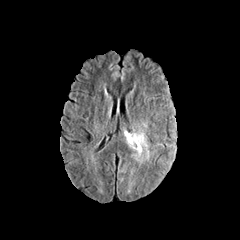
FLAIR MRI.
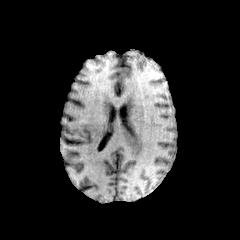
T1-weighted MRI.
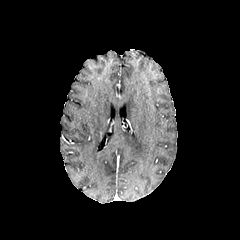
Same slice, post-contrast T1-weighted magnetic resonance.
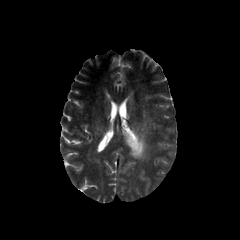
T2-weighted magnetic resonance.
• edema: 124, 124, 152, 163